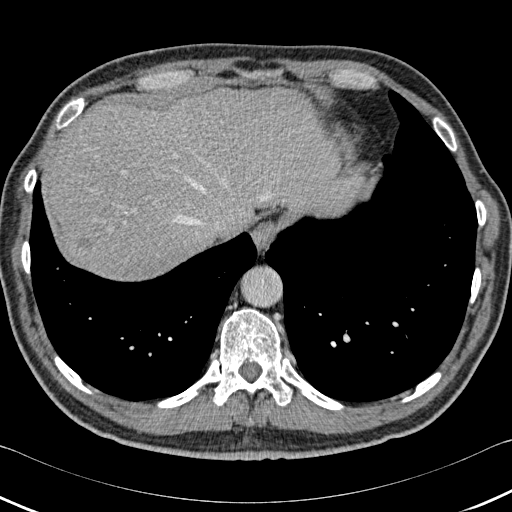
CT image

{
  "bone": [
    "box=[158, 309, 343, 409]",
    "box=[402, 372, 440, 402]",
    "box=[56, 98, 84, 128]",
    "box=[433, 117, 456, 150]",
    "box=[24, 169, 36, 192]",
    "box=[55, 356, 91, 393]",
    "box=[470, 268, 480, 302]",
    "box=[21, 241, 30, 273]",
    "box=[476, 200, 486, 225]"
  ],
  "hepatic_lesion": [
    "box=[78, 238, 95, 248]"
  ],
  "lung": [
    "box=[29, 179, 260, 401]",
    "box=[265, 89, 477, 405]"
  ],
  "liver": [
    "box=[42, 87, 363, 280]"
  ]
}